Image size 512x512. CT scan slice. Slice index 450. Image width 350 mm.
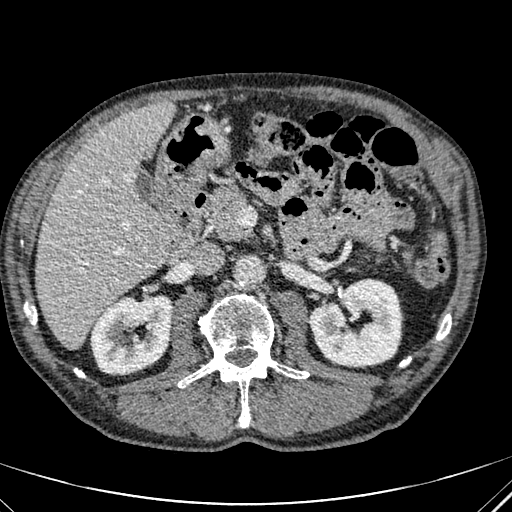

kidney: 91:297:171:373, 310:280:400:365 | liver: 36:100:174:349